FLAIR MR.
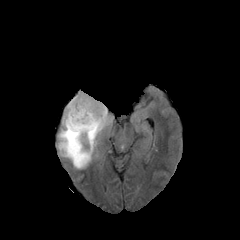
T1-weighted MRI.
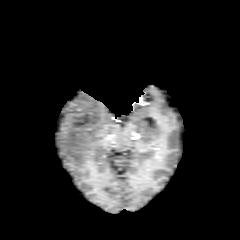
Post-contrast T1-weighted MR image.
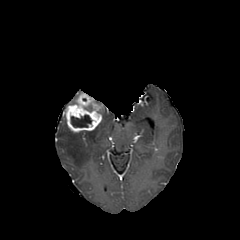
T2-weighted MRI.
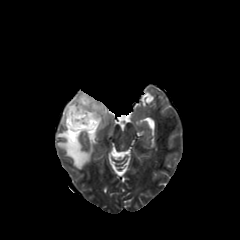
Head
The non-enhancing tumor core is located at l=70, t=115, r=91, b=127. The edema appears at l=58, t=108, r=112, b=168. The enhancing tumor appears at l=63, t=91, r=105, b=132.